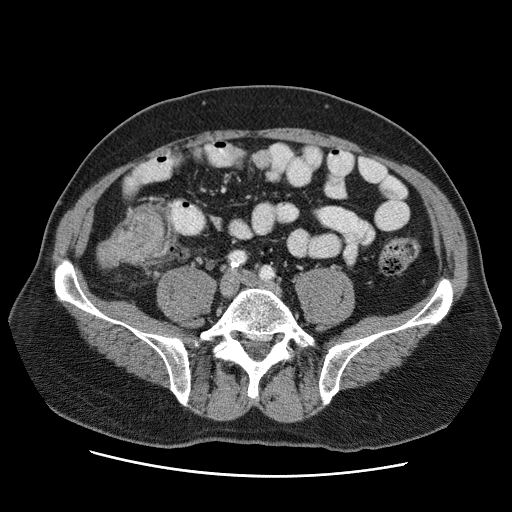
CT image
Colon tumor: region(96, 206, 163, 266).